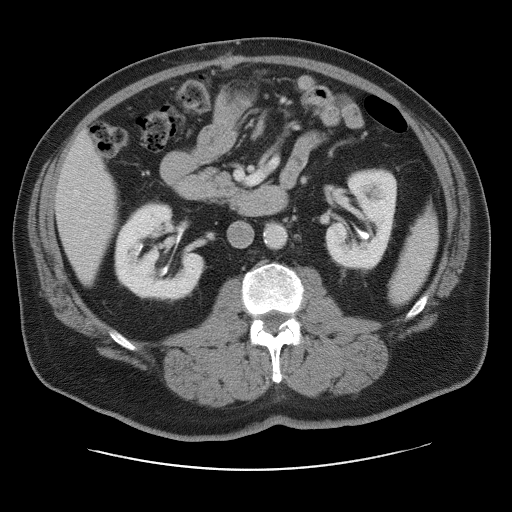
CT image. Image size 512x512. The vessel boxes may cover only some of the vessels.
* hepatic vessel: bbox=[236, 172, 242, 177]; bbox=[76, 190, 77, 192]; bbox=[248, 178, 250, 182]; bbox=[84, 233, 86, 236]